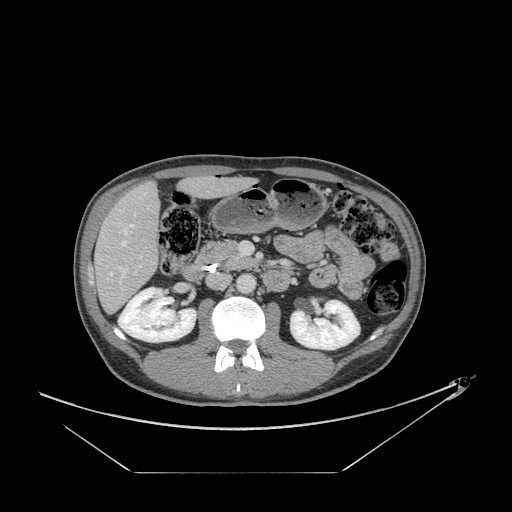 CT

Findings:
* pancreas: box=[197, 241, 238, 263]